240x240 px | Brain
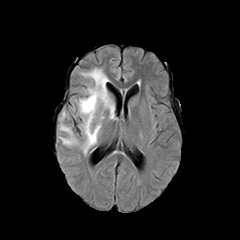
FLAIR MRI.
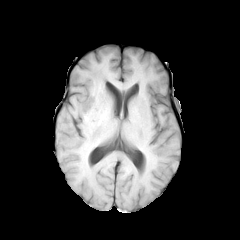
T1-weighted MRI of the same slice.
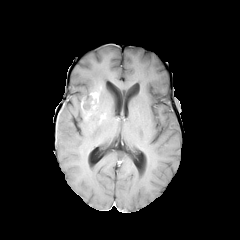
Same slice, post-contrast T1-weighted MRI.
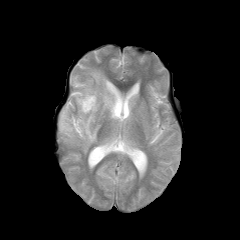
T2-weighted MRI.
Enhancing tumor — x1=90 y1=87 x2=100 y2=109, x1=80 y1=97 x2=85 y2=112.
Edema — x1=59 y1=68 x2=117 y2=154.
Non-enhancing tumor core — x1=82 y1=92 x2=98 y2=119.